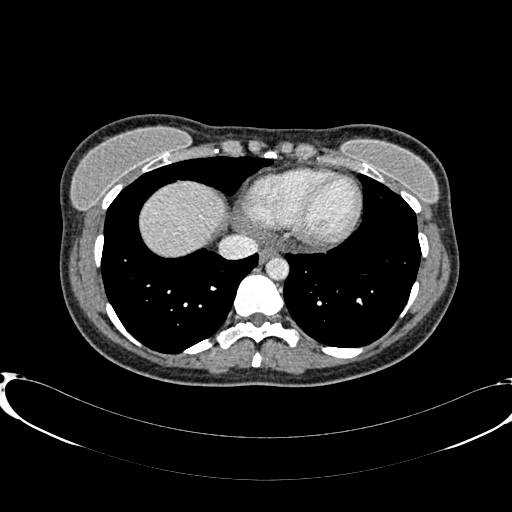
Abdomen, CT scan slice
liver: bbox=[141, 183, 224, 255]